FLAIR MR.
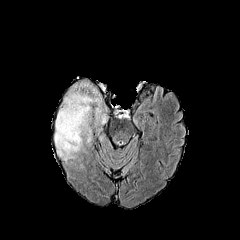
T1-weighted MR image.
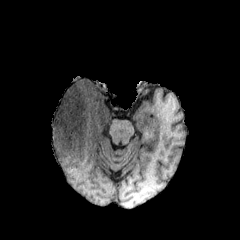
Post-contrast T1-weighted MR image.
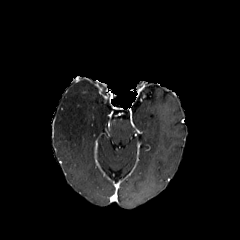
T2-weighted MR.
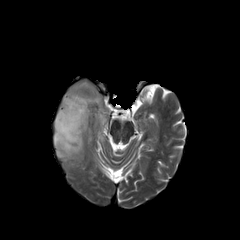
Brain
Edema: (53, 80, 108, 160).